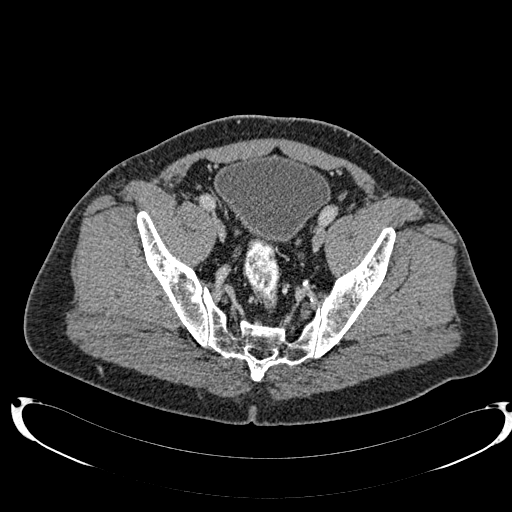
CT slice.
Urinary bladder = (216,154,330,244).